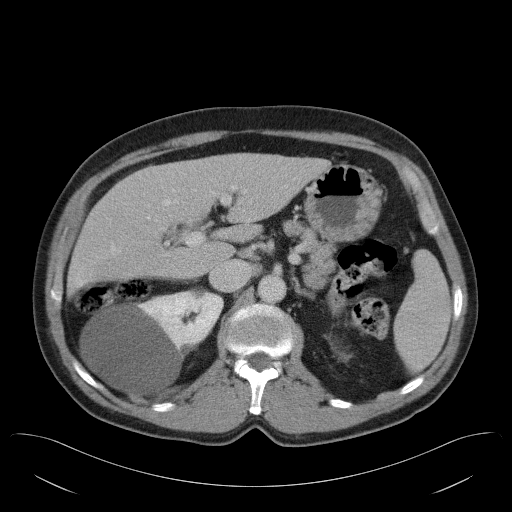

Liver | CT scan slice

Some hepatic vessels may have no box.
Hepatic vessel: bounding box rect(231, 185, 236, 189); rect(112, 247, 113, 250); rect(243, 189, 247, 192); rect(165, 200, 169, 204); rect(147, 216, 149, 219); rect(147, 204, 149, 206).